Lower abdomen; CT slice

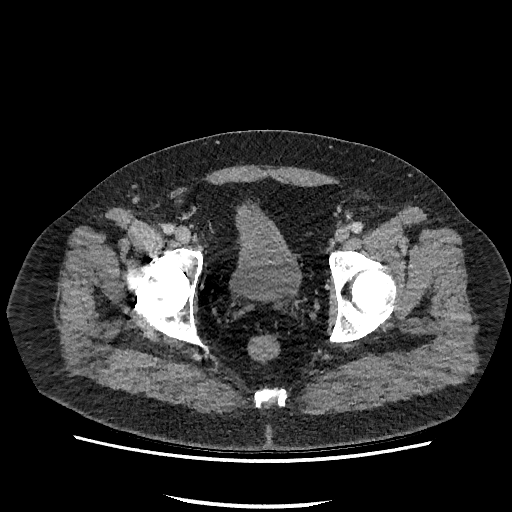
Annotated regions:
- urinary bladder: bbox=[229, 200, 301, 302]